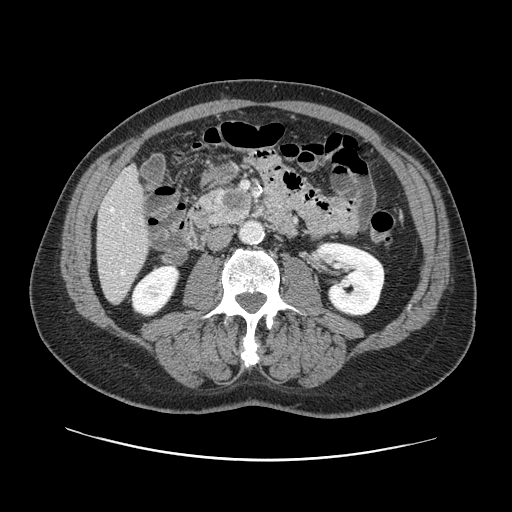
512x512 px. CT.
<segmentation>
  <pancreas>(x1=201, y1=184, x2=253, y2=226)</pancreas>
  <pancreatic_tumor>(x1=220, y1=190, x2=249, y2=212)</pancreatic_tumor>
</segmentation>